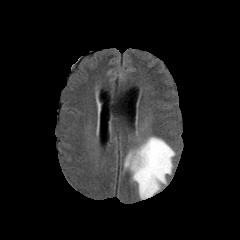
FLAIR MR.
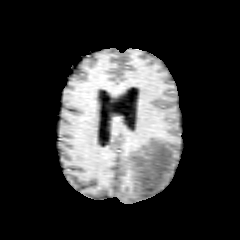
Same slice, T1-weighted magnetic resonance.
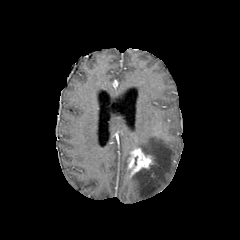
Post-contrast T1-weighted MR image of the same slice.
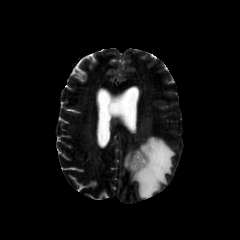
Same slice, T2-weighted magnetic resonance.
{
  "edema": [
    "<box>131,136,175,199</box>",
    "<box>124,154,130,168</box>"
  ],
  "enhancing_tumor": [
    "<box>128,148,153,177</box>"
  ]
}